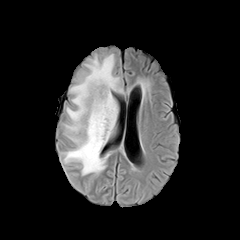
FLAIR MR image.
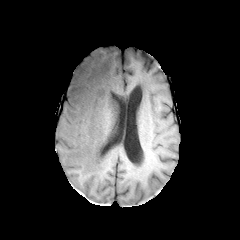
T1-weighted MR of the same slice.
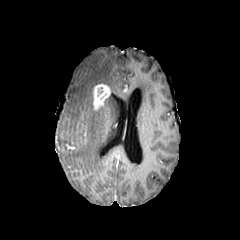
Same slice, post-contrast T1-weighted magnetic resonance.
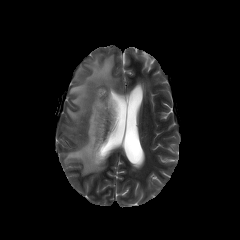
T2-weighted magnetic resonance.
Head
The edema is bounded by (63,54,118,175). The enhancing tumor lies within (93,84,110,109).